38x55 px | Slice index 17 | MR | Medial temporal lobe
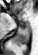

The posterior hippocampus is at box(14, 25, 30, 46).